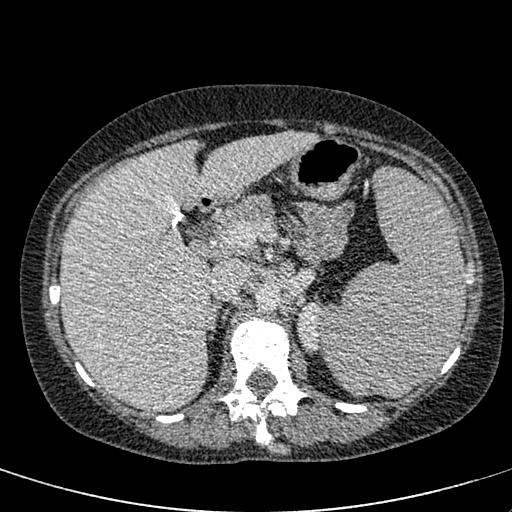

Liver | CT scan slice | 512x512 px

{
  "liver": [
    "bbox=[60, 133, 318, 410]"
  ],
  "kidney": [
    "bbox=[298, 303, 322, 350]"
  ]
}